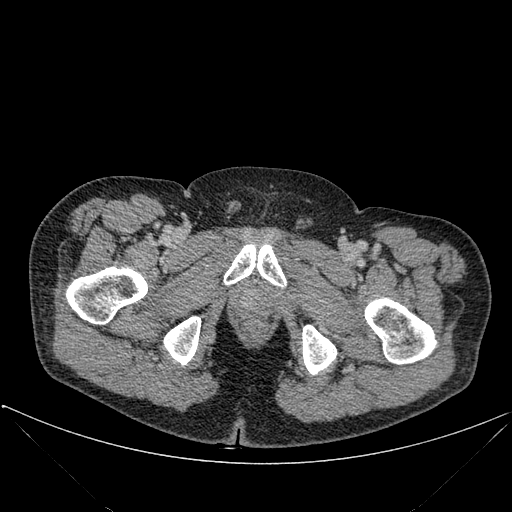

Computed tomography, 512x512 px
Annotated regions:
* bone: {"x1": 66, "y1": 267, "x2": 147, "y2": 324}, {"x1": 302, "y1": 325, "x2": 336, "y2": 374}, {"x1": 224, "y1": 244, "x2": 286, "y2": 286}, {"x1": 365, "y1": 298, "x2": 436, "y2": 363}, {"x1": 164, "y1": 316, "x2": 200, "y2": 364}